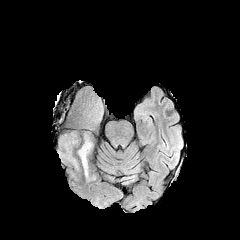
FLAIR MR.
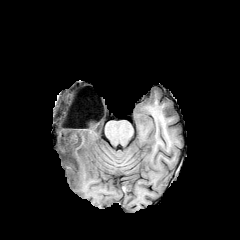
T1-weighted MRI of the same slice.
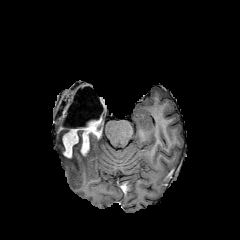
Same slice, post-contrast T1-weighted MR.
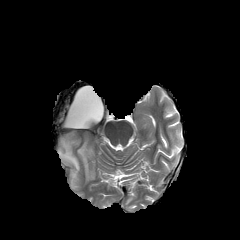
T2-weighted MR of the same slice.
Brain
Enhancing tumor: <box>63,132,77,157</box>, <box>84,119,100,129</box>, <box>80,133,89,155</box>.
Non-enhancing tumor core: <box>78,96,101,125</box>, <box>67,126,97,155</box>.
Edema: <box>78,153,95,181</box>, <box>59,152,78,169</box>.